Computed tomography | Slice 101/151

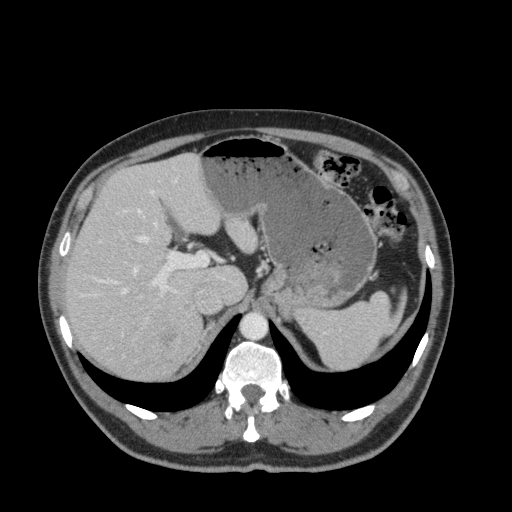 3 liver regions are located at 66, 154, 246, 379; 227, 218, 256, 251; 381, 293, 406, 336.